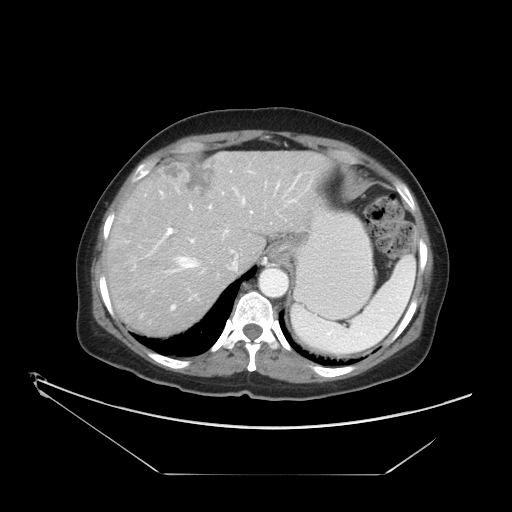 CT scan slice; Liver
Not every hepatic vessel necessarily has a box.
Findings:
- liver tumor: left=184, top=163, right=215, bottom=195; left=164, top=166, right=183, bottom=178
- hepatic vessel: left=250, top=211, right=252, bottom=213; left=177, top=257, right=196, bottom=267; left=166, top=228, right=172, bottom=235; left=171, top=305, right=175, bottom=308; left=191, top=239, right=193, bottom=242